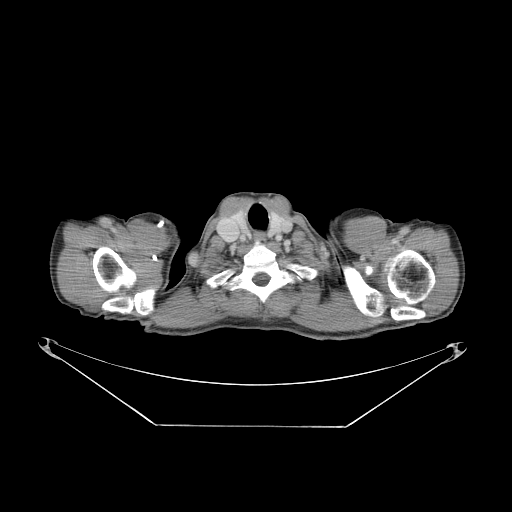

CT
<segmentation>
  <bone>left=288, top=265, right=316, bottom=278; left=344, top=267, right=382, bottom=313; left=93, top=247, right=154, bottom=314; left=387, top=250, right=434, bottom=320; left=207, top=270, right=233, bottom=286; left=231, top=242, right=290, bottom=301</bone>
</segmentation>